MR, Hippocampus 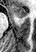
anterior_hippocampus:
  - box=[11, 6, 27, 18]